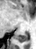

MRI slice

posterior hippocampus: (15, 33, 27, 42)